240x240 px, Field of view 240 mm wide, 1.00 mm slice spacing
FLAIR magnetic resonance.
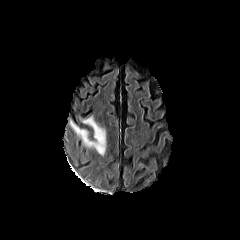
T1-weighted MRI.
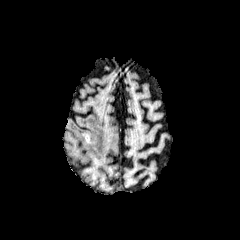
Post-contrast T1-weighted MR image.
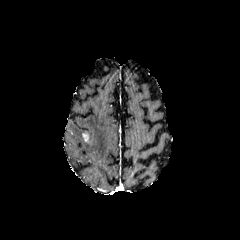
T2-weighted MR.
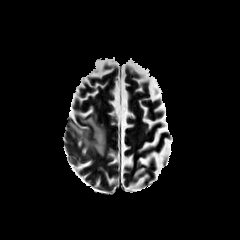
The enhancing tumor lies within [82,132,93,143]. The edema lies within [69,115,106,155].